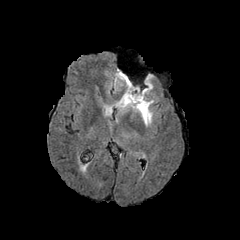
FLAIR MR image.
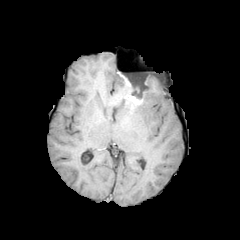
T1-weighted MR image.
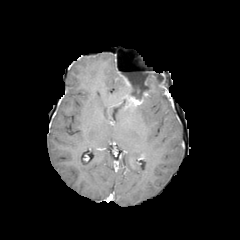
Post-contrast T1-weighted MRI of the same slice.
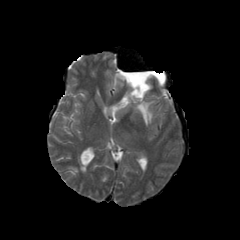
T2-weighted MR image.
Head; Image size 240x240
Findings:
* enhancing tumor: (left=125, top=94, right=143, bottom=107)
* non-enhancing tumor core: (left=129, top=81, right=147, bottom=100)
* edema: (left=112, top=71, right=131, bottom=93), (left=142, top=74, right=153, bottom=94), (left=133, top=94, right=154, bottom=126), (left=103, top=94, right=127, bottom=116)